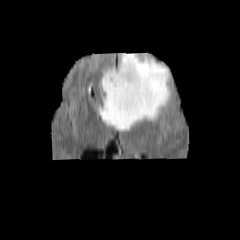
FLAIR magnetic resonance.
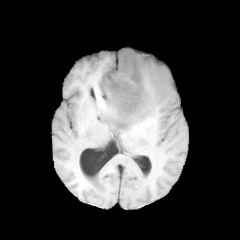
T1-weighted MRI.
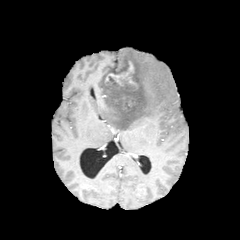
Post-contrast T1-weighted MRI.
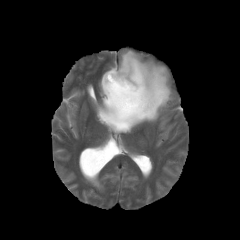
T2-weighted MR image of the same slice.
240x240.
{
  "enhancing_tumor": [
    "(left=105, top=72, right=129, bottom=81)"
  ],
  "edema": [
    "(left=97, top=49, right=171, bottom=131)"
  ],
  "non-enhancing_tumor_core": [
    "(left=103, top=60, right=147, bottom=114)"
  ]
}